Head; Slice index 75; Image size 240x240
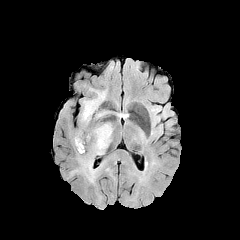
FLAIR MR.
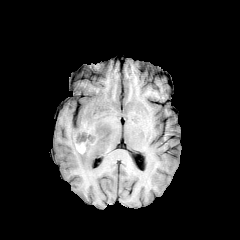
Same slice, T1-weighted MR.
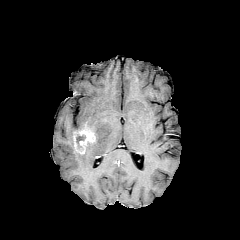
Post-contrast T1-weighted MR image.
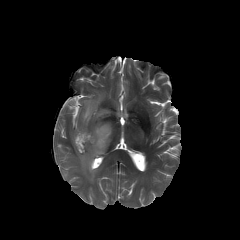
Same slice, T2-weighted MR.
<segmentation>
  <enhancing_tumor>box(73, 130, 95, 154)</enhancing_tumor>
  <edema>box(115, 111, 128, 119); box(73, 123, 113, 183); box(95, 110, 111, 119); box(80, 89, 106, 124)</edema>
</segmentation>